Magnetic resonance | Hippocampus 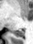

- posterior hippocampus: [x1=14, y1=29, x2=24, y2=37]